CT; Field of view 339x339 mm 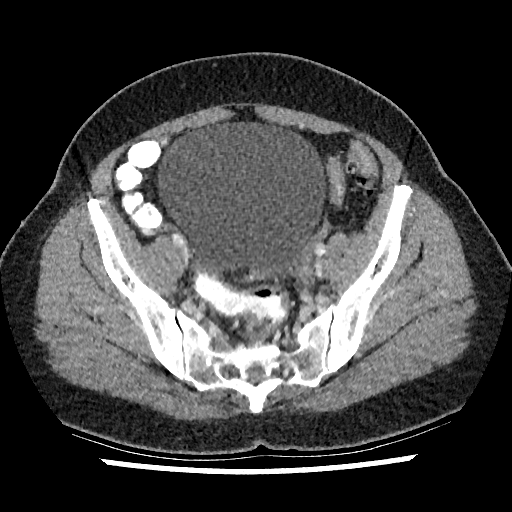

{"urinary_bladder": ["<box>158,122,325,288</box>"]}